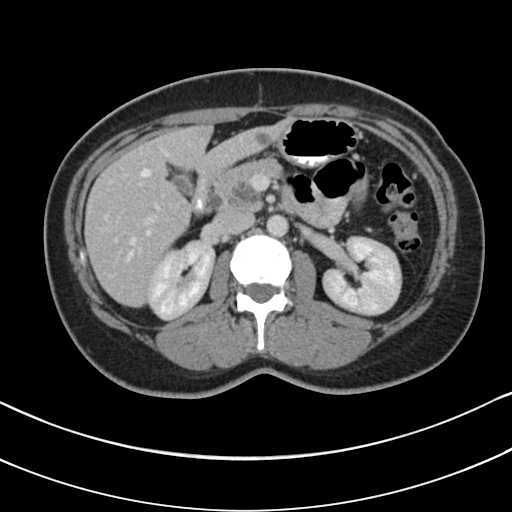
512x512 px; CT

The pancreas lies within {"x1": 203, "y1": 159, "x2": 284, "y2": 212}. The pancreatic tumor is bounded by {"x1": 225, "y1": 183, "x2": 259, "y2": 207}.